Field of view 240x240 mm. Image size 240x240.
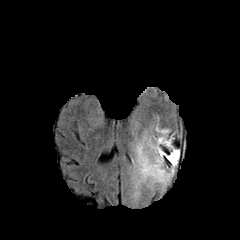
FLAIR MR.
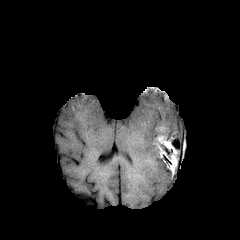
T1-weighted MR image.
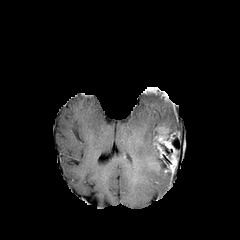
Post-contrast T1-weighted MR.
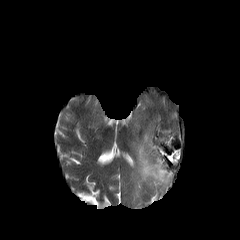
T2-weighted MR image of the same slice.
The edema lies within left=131, top=124, right=179, bottom=199. The enhancing tumor is bounded by left=158, top=136, right=178, bottom=174.